240x240, Slice index 77
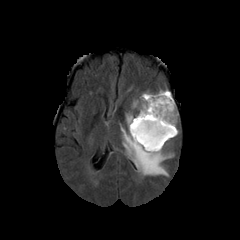
FLAIR MR.
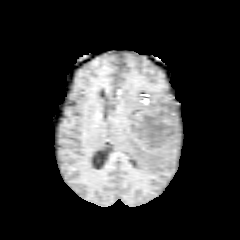
T1-weighted MR.
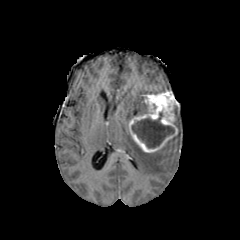
Same slice, post-contrast T1-weighted magnetic resonance.
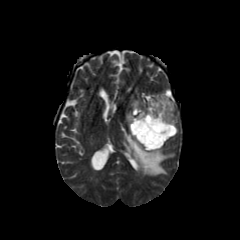
T2-weighted MR.
Segmented structures:
* edema: left=121, top=126, right=173, bottom=176; left=132, top=96, right=147, bottom=113
* non-enhancing tumor core: left=132, top=113, right=174, bottom=148
* enhancing tumor: left=128, top=90, right=178, bottom=153